Image size 240x240, Head, Slice 86 of 155
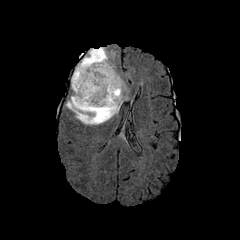
FLAIR MR image.
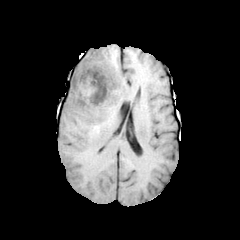
T1-weighted MRI.
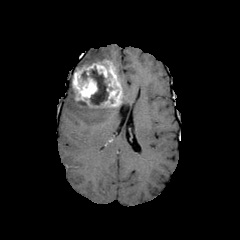
Post-contrast T1-weighted MR.
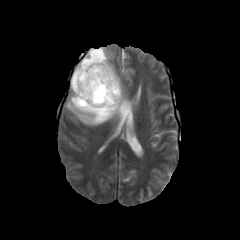
T2-weighted MR image.
2 edema regions are located at region(84, 47, 110, 61); region(65, 86, 121, 125). The non-enhancing tumor core is at region(90, 69, 107, 105). The enhancing tumor is at region(71, 59, 122, 107).